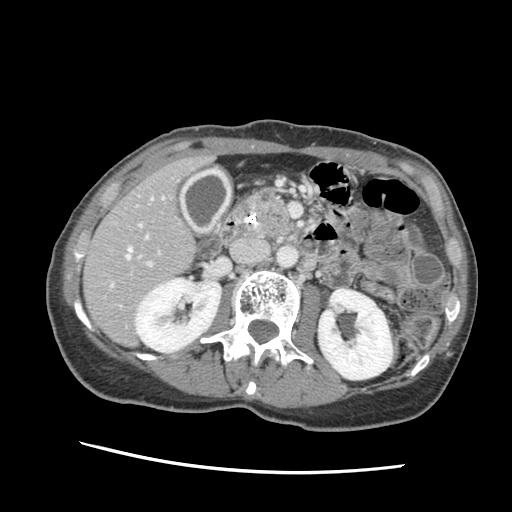

512x512. CT. Abdomen.

pancreas: (x1=243, y1=189, x2=294, y2=239)